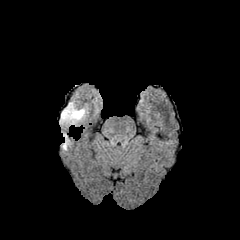
FLAIR magnetic resonance.
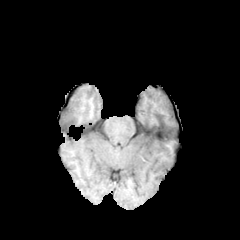
T1-weighted MRI.
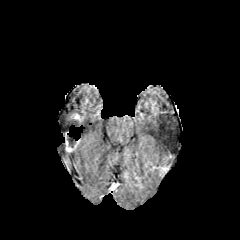
Post-contrast T1-weighted magnetic resonance of the same slice.
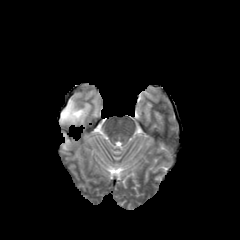
T2-weighted MR image.
Brain
Segmented structures:
- non-enhancing tumor core: x1=67 y1=135 x2=76 y2=147, x1=63 y1=104 x2=79 y2=121
- edema: x1=67 y1=99 x2=88 y2=119, x1=59 y1=108 x2=78 y2=125
- enhancing tumor: x1=64 y1=132 x2=80 y2=151